FLAIR MR image.
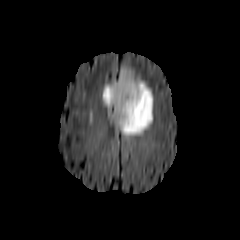
T1-weighted MR.
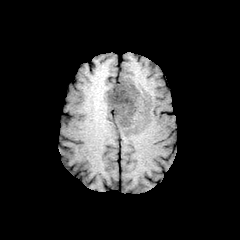
Post-contrast T1-weighted MR image.
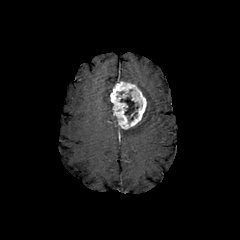
T2-weighted MR.
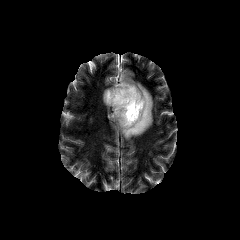
Head
Segmented structures:
* non-enhancing tumor core: [121, 97, 138, 116]
* edema: [102, 79, 115, 110], [118, 68, 154, 139]
* enhancing tumor: [109, 79, 146, 129]